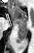 34x53. MR. Medial temporal lobe.

The anterior hippocampus is bounded by [x1=11, y1=7, x2=27, y2=20]. The posterior hippocampus lies within [x1=15, y1=21, x2=26, y2=42].